240x240 | Slice 29/155
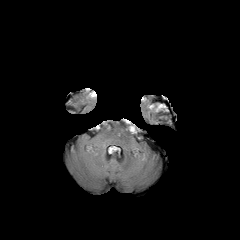
FLAIR MR.
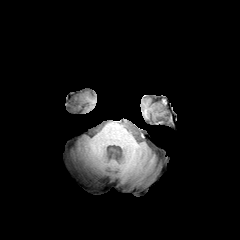
T1-weighted MR image of the same slice.
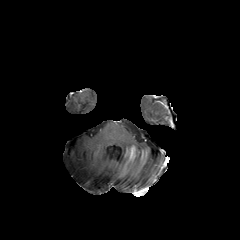
Post-contrast T1-weighted MR image of the same slice.
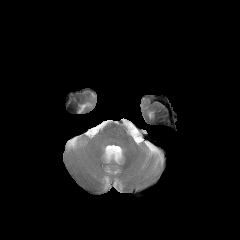
T2-weighted MRI.
The non-enhancing tumor core is at <box>107,147,117,156</box>. 2 edema regions are bounded by <box>125,124,137,136</box>, <box>102,144,115,160</box>.